FLAIR MR image.
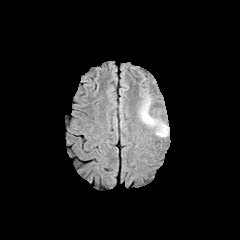
T1-weighted magnetic resonance.
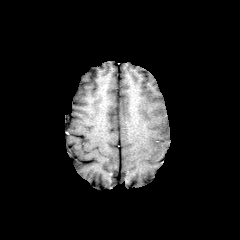
Post-contrast T1-weighted magnetic resonance.
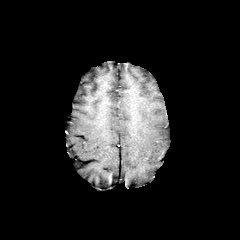
T2-weighted MRI.
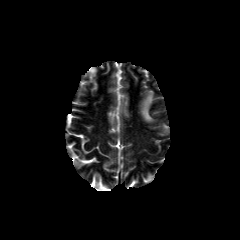
Brain.
The edema appears at region(139, 89, 168, 137).